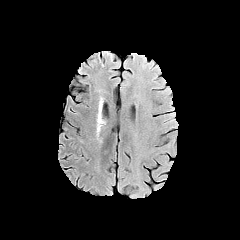
FLAIR MR image.
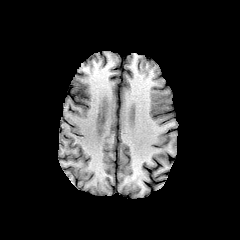
T1-weighted MR image.
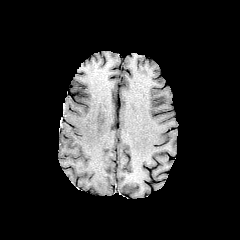
Post-contrast T1-weighted magnetic resonance.
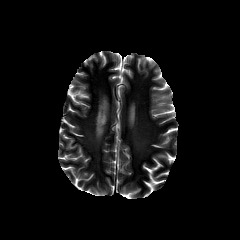
T2-weighted MRI of the same slice.
Brain, Image size 240x240
Edema = 98, 101, 102, 121.